MR. Slice 64 of 110.

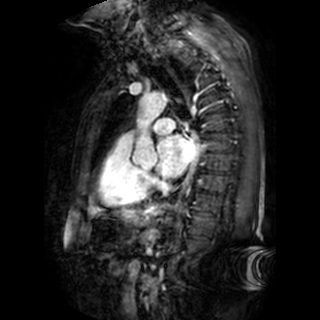

<segmentation>
  <left_atrium>bbox=[157, 134, 198, 177]</left_atrium>
</segmentation>